CT; Field of view 432 mm wide, 1.50 mm slice spacing; Pelvis 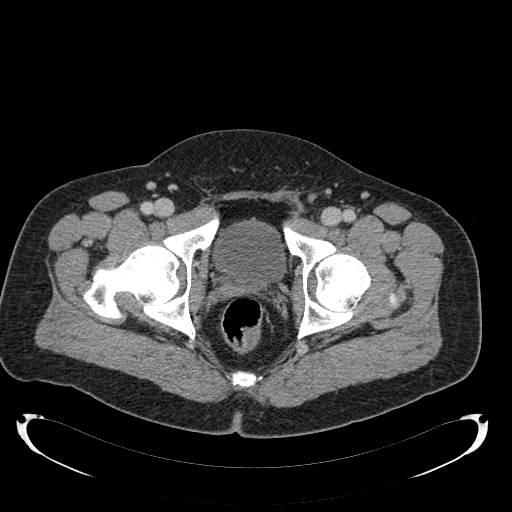

Annotated regions:
* urinary bladder: region(212, 220, 286, 298)